Abdomen, Computed tomography
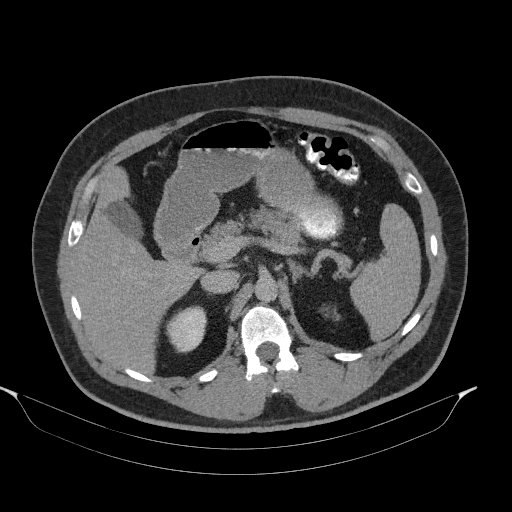

Pancreas at x1=204, y1=209, x2=300, y2=250.